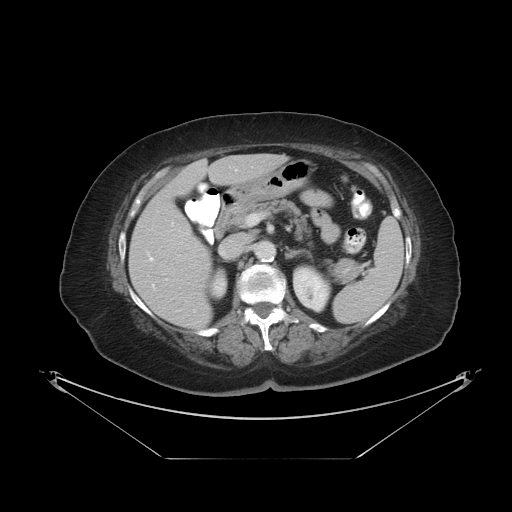 CT scan slice, Liver

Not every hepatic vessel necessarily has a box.
Hepatic vessel at 147,253,154,261; 171,222,173,224; 151,283,156,290.